CT slice. Slice index 48. 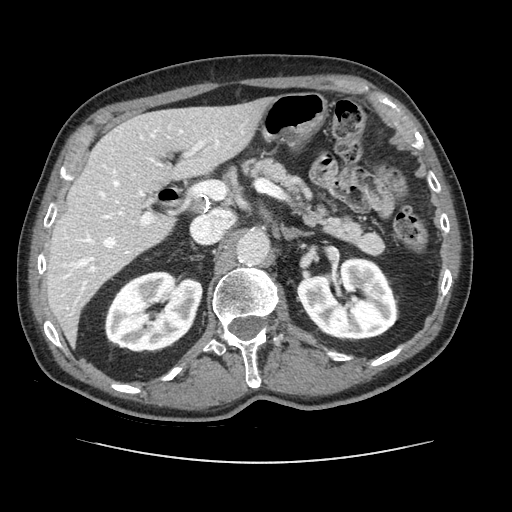
<segmentation>
  <pancreas>x1=242, y1=158, x2=383, y2=254</pancreas>
</segmentation>